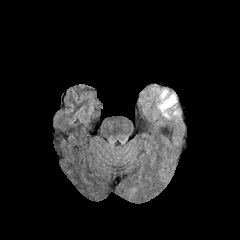
FLAIR magnetic resonance.
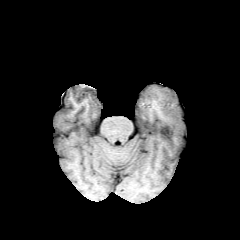
T1-weighted MR image.
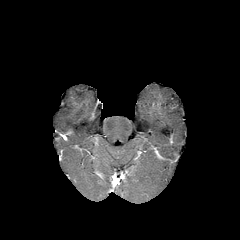
Post-contrast T1-weighted MR.
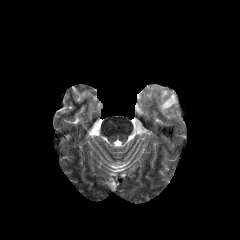
T2-weighted MRI of the same slice.
{
  "edema": [
    "bbox(139, 84, 182, 126)"
  ]
}